FLAIR MR image.
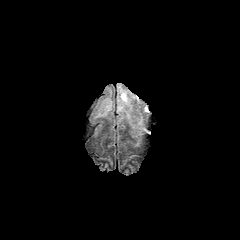
T1-weighted MRI.
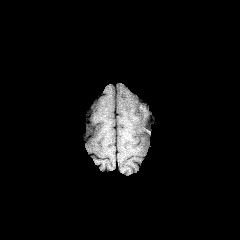
Post-contrast T1-weighted magnetic resonance.
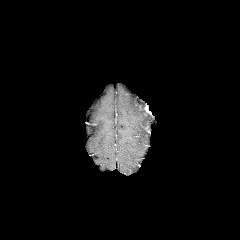
T2-weighted MR image.
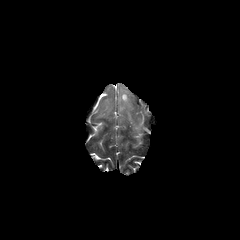
240x240
<segmentation>
  <edema>bbox=[117, 89, 130, 117]; bbox=[104, 100, 111, 113]</edema>
</segmentation>